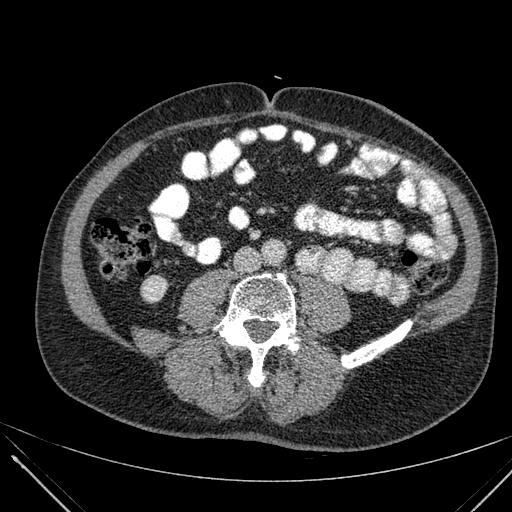 CT image
kidney:
  - [x1=142, y1=276, x2=166, y2=300]